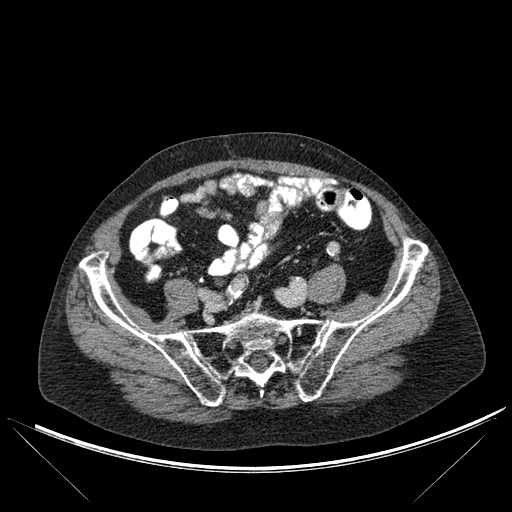 CT
Bone: 79, 238, 428, 406.